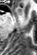

37x55 px | MR image
The anterior hippocampus lies within x1=16 y1=7 x2=21 y2=13.